FLAIR magnetic resonance.
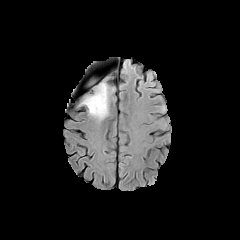
T1-weighted MR image.
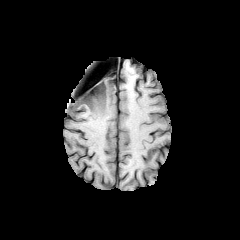
Post-contrast T1-weighted MRI.
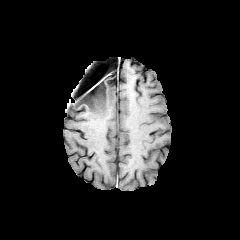
T2-weighted MR image.
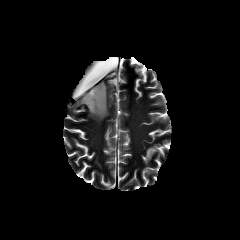
Head
Edema: bbox(80, 82, 113, 121).
Non-enhancing tumor core: bbox(83, 86, 102, 101).